Slice 80/155; Brain; 240x240 px
FLAIR MR image.
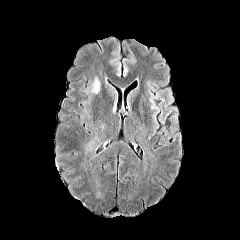
T1-weighted MR.
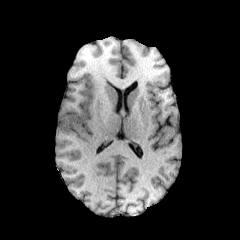
Post-contrast T1-weighted magnetic resonance.
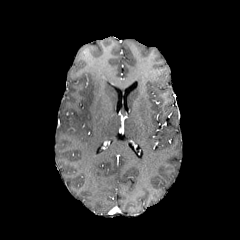
T2-weighted magnetic resonance.
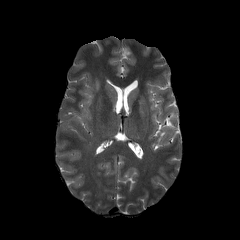
The edema appears at [85,77,100,94].